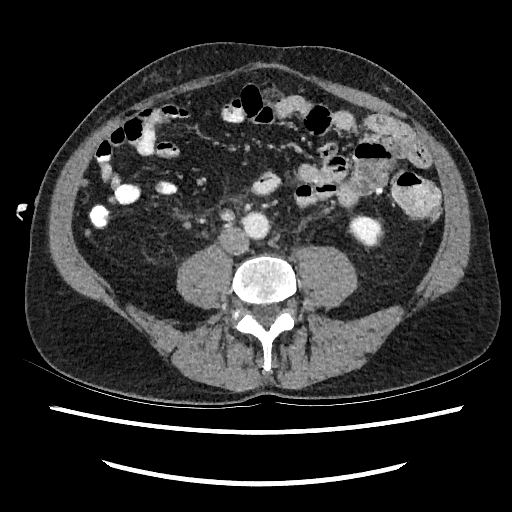 CT image

The kidney is bounded by <bbox>352, 218, 379, 244</bbox>.